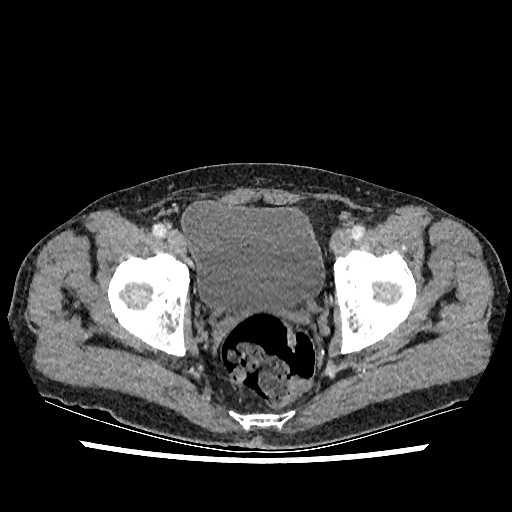 Computed tomography
Urinary bladder at x1=182 y1=200 x2=325 y2=332.